Brain
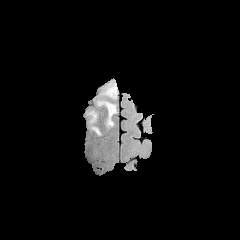
FLAIR MRI.
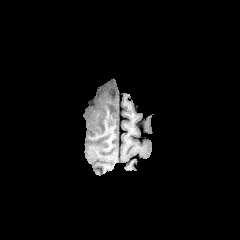
T1-weighted magnetic resonance.
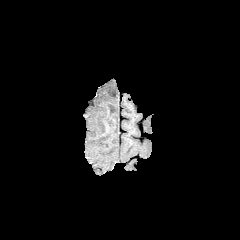
Post-contrast T1-weighted magnetic resonance of the same slice.
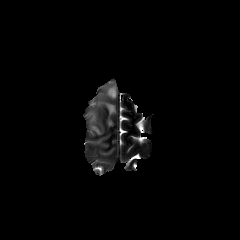
T2-weighted MR image of the same slice.
- edema: left=97, top=82, right=117, bottom=106; left=88, top=110, right=97, bottom=124; left=106, top=116, right=113, bottom=127; left=90, top=125, right=101, bottom=135
- non-enhancing tumor core: left=101, top=102, right=115, bottom=119